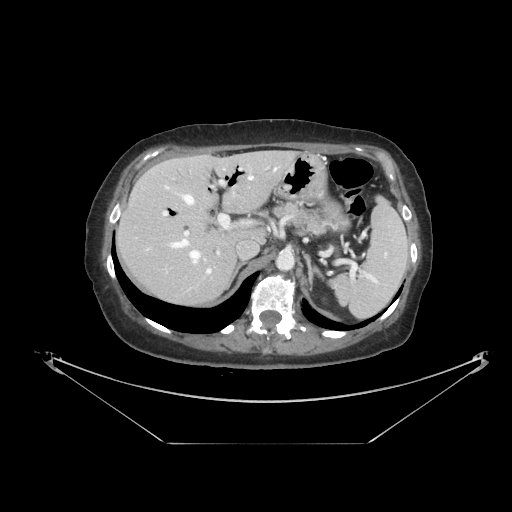 CT image, Image size 512x512
Pancreas: <bbox>274, 203, 329, 232</bbox>.